Brain. Slice index 106. Image size 240x240.
FLAIR magnetic resonance.
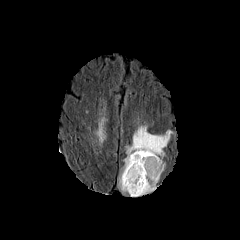
T1-weighted MR image.
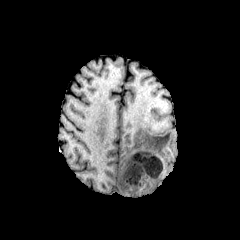
Post-contrast T1-weighted MR.
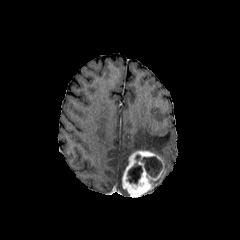
T2-weighted MRI.
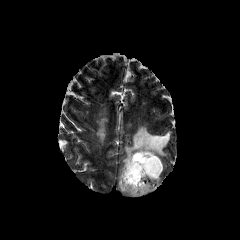
{
  "non-enhancing_tumor_core": [
    "126,164,142,184",
    "141,157,163,195"
  ],
  "enhancing_tumor": [
    "122,150,162,196"
  ],
  "edema": [
    "119,122,172,191"
  ]
}